CT image; Slice 15 of 104
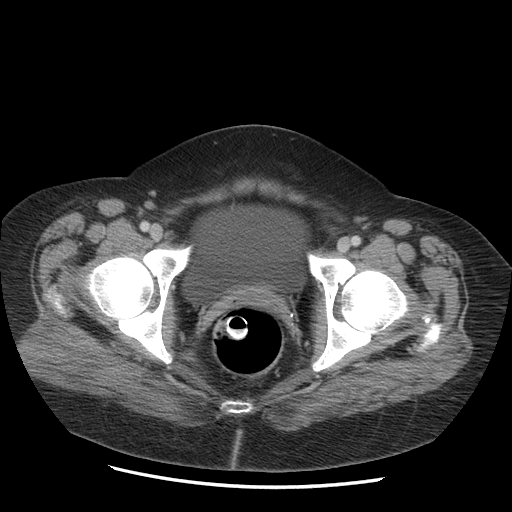 {"urinary_bladder": ["[182, 203, 310, 302]"]}